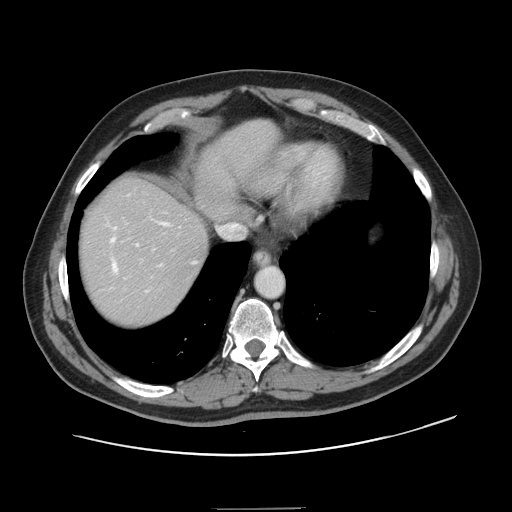

Computed tomography | Abdomen | 512x512 px
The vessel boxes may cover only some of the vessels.
Hepatic vessel: [x1=110, y1=238, x2=114, y2=242], [x1=160, y1=222, x2=167, y2=225], [x1=113, y1=261, x2=116, y2=271], [x1=114, y1=227, x2=116, y2=228].